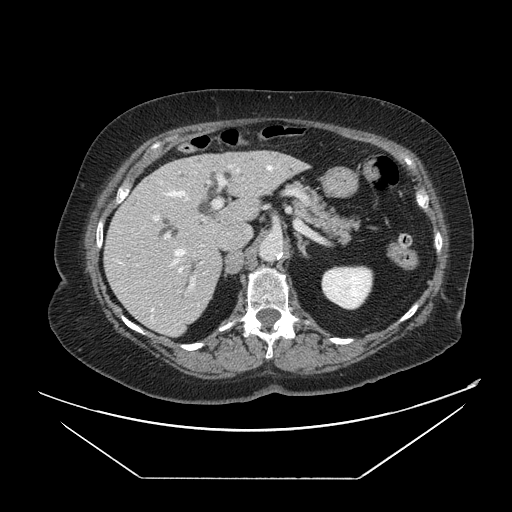

512x512; CT image
Segmented structures:
* pancreas: [294, 186, 359, 242]